512x512 px; Abdomen; CT slice

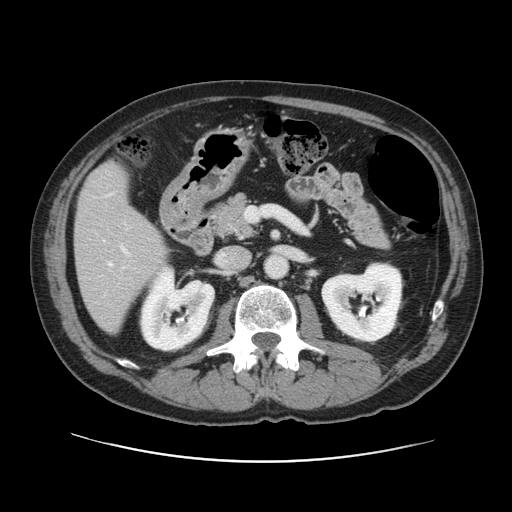

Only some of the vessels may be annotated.
3 hepatic vessel regions appear at box(108, 262, 111, 265); box(107, 194, 111, 195); box(122, 247, 127, 253).